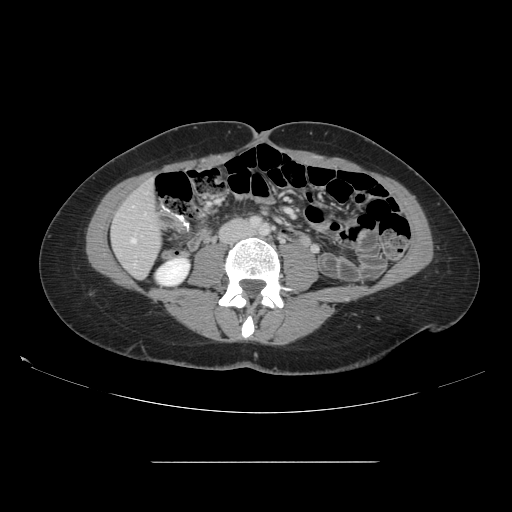

CT slice, 512x512 px

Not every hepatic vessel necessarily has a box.
The hepatic vessel is located at [130,238,135,242].